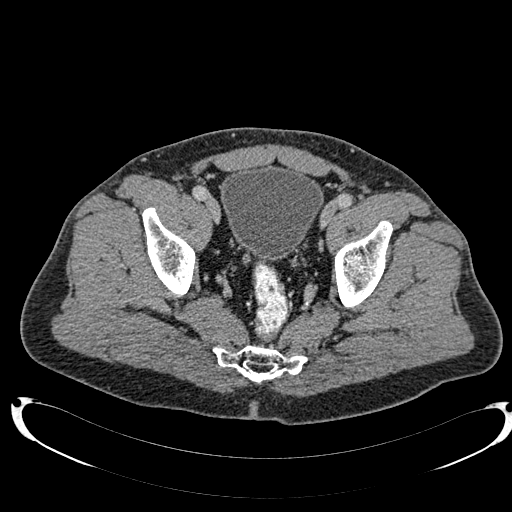
Image size 512x512; Lower abdomen; Computed tomography
The urinary bladder is at 222:164:323:262.